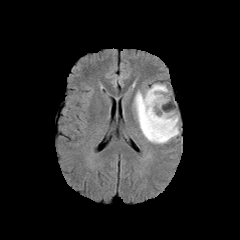
FLAIR MR.
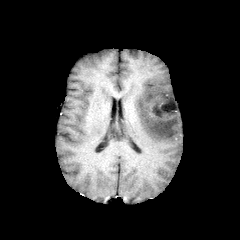
T1-weighted magnetic resonance.
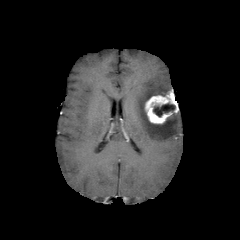
Post-contrast T1-weighted MR image of the same slice.
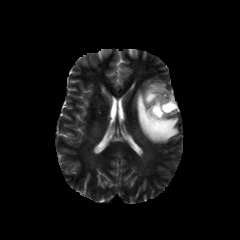
T2-weighted magnetic resonance.
Head
The enhancing tumor appears at 144, 89, 178, 124. The non-enhancing tumor core appears at 153, 103, 175, 116. The edema appears at 134, 82, 179, 143.